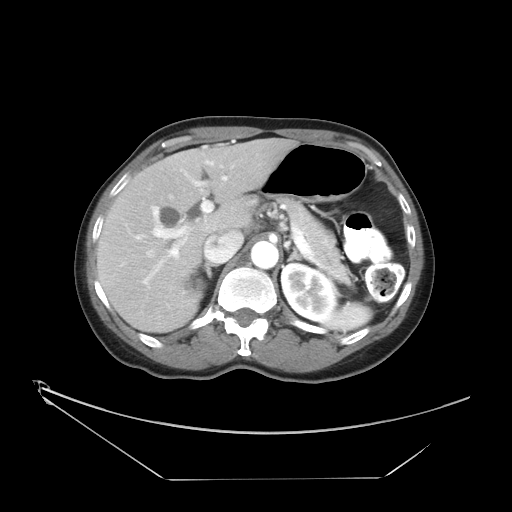

CT | 512x512 px

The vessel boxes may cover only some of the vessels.
Most prominent 15 of 16 hepatic vessel regions — (147, 251, 151, 256), (184, 171, 188, 176), (153, 225, 187, 239), (221, 165, 222, 167), (206, 161, 213, 164), (202, 199, 212, 212), (192, 181, 201, 185), (222, 176, 226, 180), (152, 206, 158, 219), (181, 238, 186, 244), (135, 234, 143, 238), (143, 260, 163, 283), (204, 230, 242, 254), (168, 244, 178, 256), (169, 195, 172, 198).